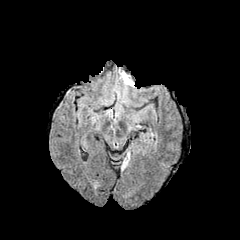
FLAIR MR image.
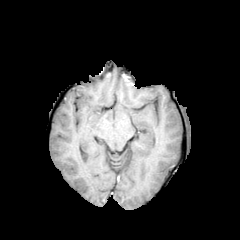
T1-weighted MR.
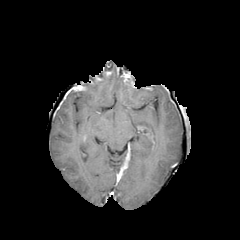
Post-contrast T1-weighted MR.
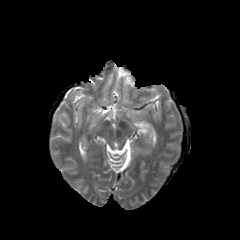
Same slice, T2-weighted magnetic resonance.
• edema: 120:74:132:85